Abdomen. CT slice. Field of view 432x432 mm.
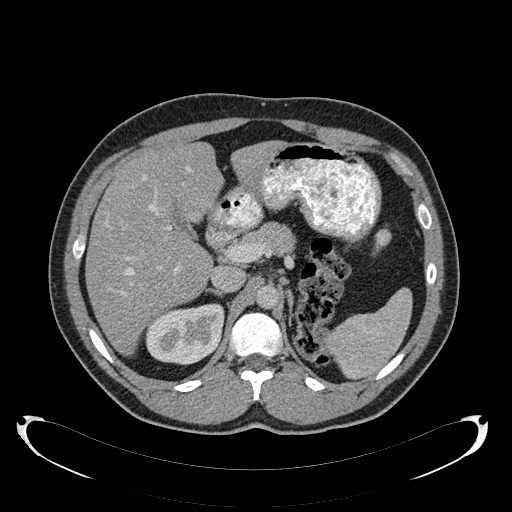
2 liver regions are located at box=[86, 143, 222, 354]; box=[233, 141, 284, 186]. The kidney lies within box=[146, 304, 223, 363].